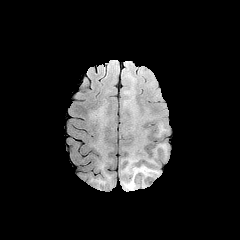
FLAIR MRI.
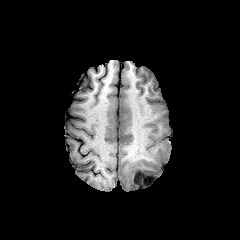
T1-weighted MR image of the same slice.
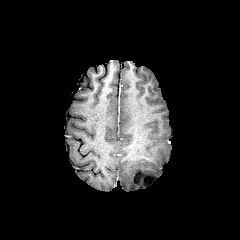
Post-contrast T1-weighted magnetic resonance.
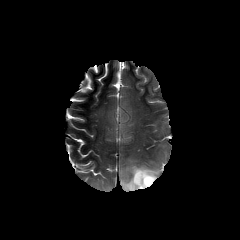
T2-weighted MR image.
Brain
Findings:
- edema: bbox=[121, 158, 159, 189]
- non-enhancing tumor core: bbox=[133, 169, 151, 185]